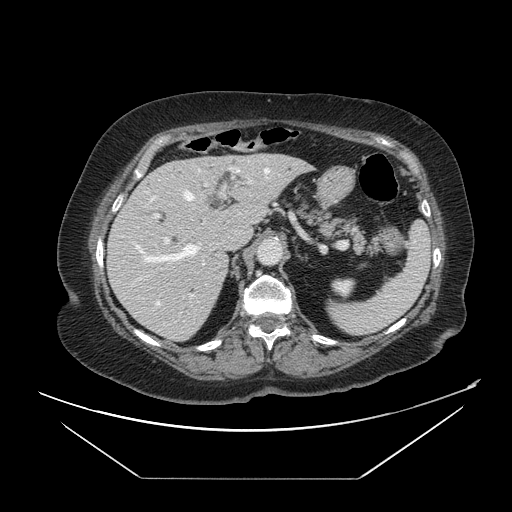

512x512. CT slice. Pancreas — l=299, t=203, r=378, b=252.